512x512 px, CT slice, Field of view 475x475 mm

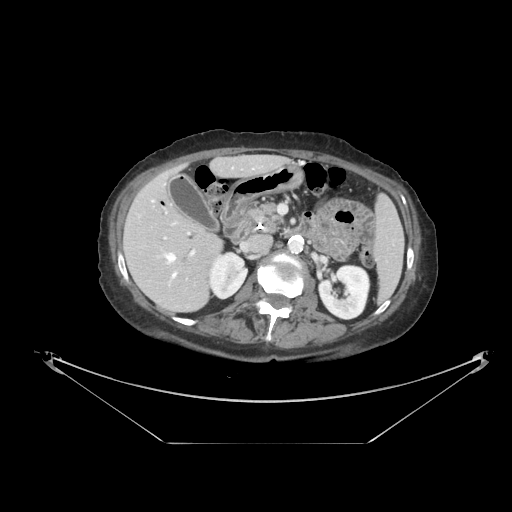 <segmentation>
  <pancreatic_tumor>(left=266, top=210, right=279, bottom=227)</pancreatic_tumor>
  <pancreas>(left=251, top=203, right=283, bottom=233)</pancreas>
</segmentation>